Slice index 84.
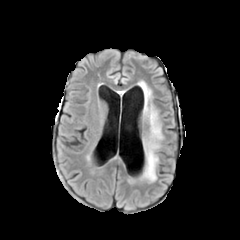
FLAIR MRI.
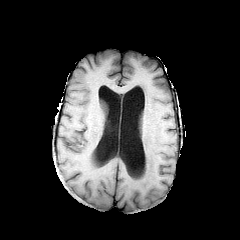
T1-weighted MR.
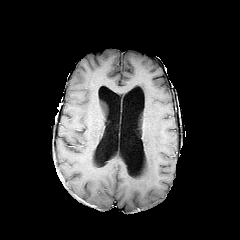
Post-contrast T1-weighted MR image.
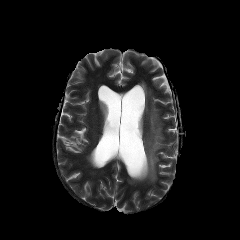
Same slice, T2-weighted MRI.
Segmented structures:
• edema: rect(138, 81, 163, 181)